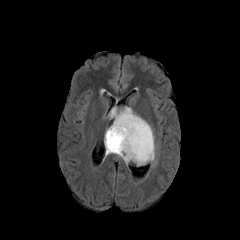
FLAIR MRI.
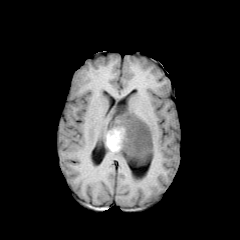
Same slice, T1-weighted MR image.
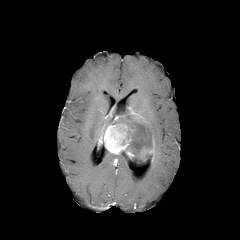
Post-contrast T1-weighted MR of the same slice.
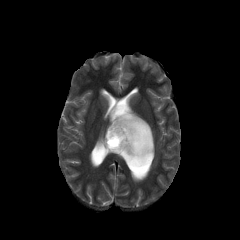
Same slice, T2-weighted MRI.
enhancing_tumor:
  - 141,140,154,157
  - 103,115,134,158
  - 129,110,145,123
non-enhancing_tumor_core:
  - 120,111,152,165
edema:
  - 103,104,134,121
  - 138,115,155,143
  - 116,155,133,166
  - 149,144,157,167